Image size 240x240
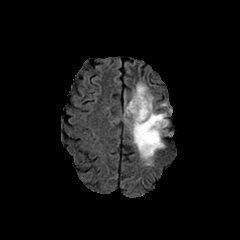
FLAIR MR image.
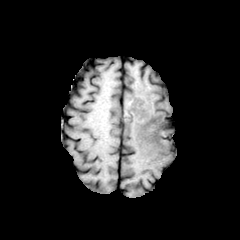
Same slice, T1-weighted MRI.
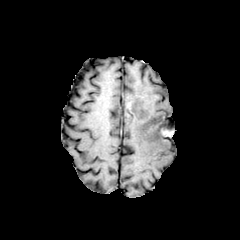
Post-contrast T1-weighted MR.
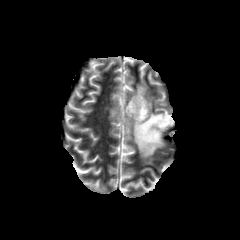
T2-weighted magnetic resonance of the same slice.
edema:
  - <bbox>124, 82, 172, 165</bbox>
non-enhancing_tumor_core:
  - <bbox>142, 115, 167, 143</bbox>